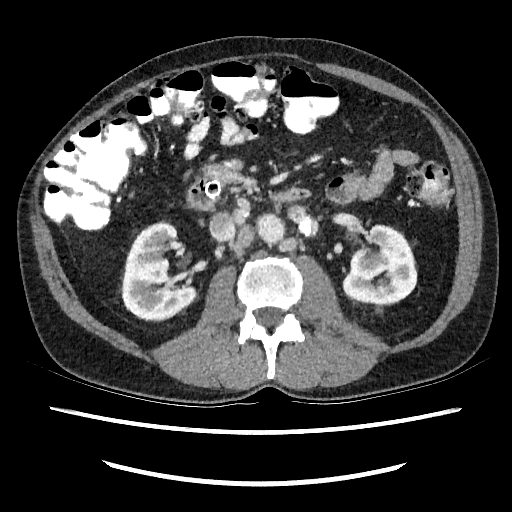

Abdomen; Image size 512x512; CT scan slice
Kidney — 344:226:416:303, 123:224:194:322.